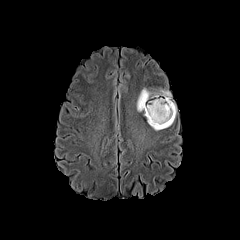
FLAIR MRI.
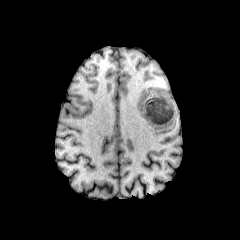
T1-weighted magnetic resonance of the same slice.
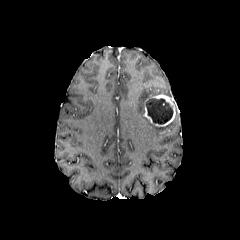
Post-contrast T1-weighted MRI.
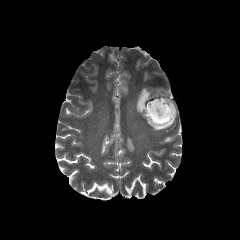
T2-weighted MR image.
Head.
{"edema": ["box=[150, 122, 172, 130]", "box=[136, 87, 171, 112]"], "non-enhancing_tumor_core": ["box=[146, 98, 173, 124]"], "enhancing_tumor": ["box=[143, 94, 176, 127]"]}